FLAIR MRI.
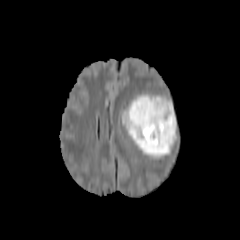
T1-weighted magnetic resonance.
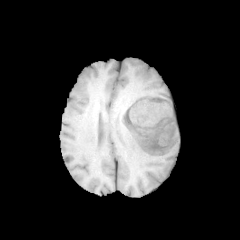
Post-contrast T1-weighted MR.
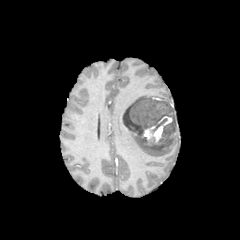
T2-weighted MR.
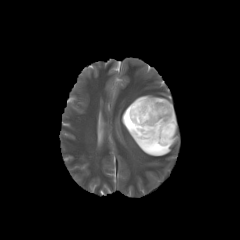
240x240 px
non-enhancing_tumor_core:
  - 123, 97, 177, 145
edema:
  - 124, 124, 178, 157
  - 125, 94, 173, 111
enhancing_tumor:
  - 142, 115, 172, 144